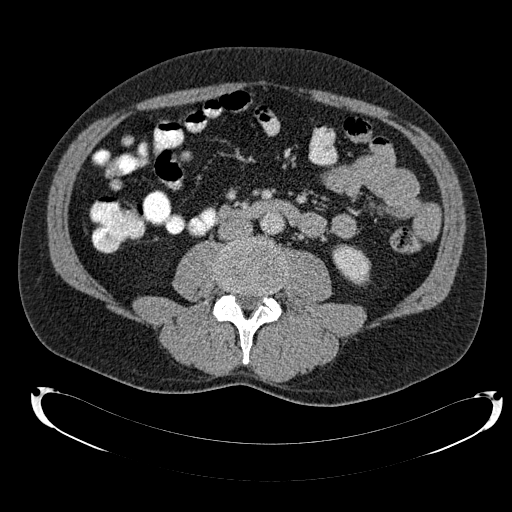 Image size 512x512; CT scan slice; Abdomen

The kidney is located at {"x1": 334, "y1": 246, "x2": 368, "y2": 282}.